Image size 240x240
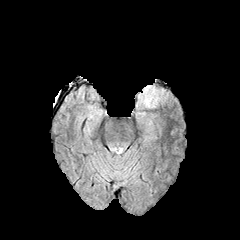
FLAIR magnetic resonance.
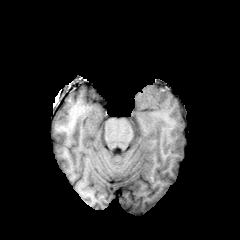
T1-weighted magnetic resonance of the same slice.
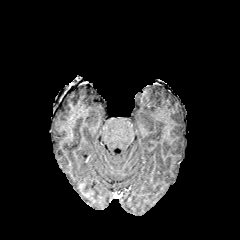
Post-contrast T1-weighted MRI.
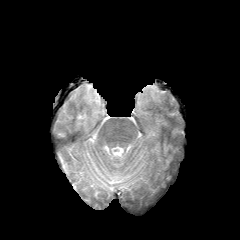
T2-weighted MR image.
The edema is at 148, 86, 158, 97.